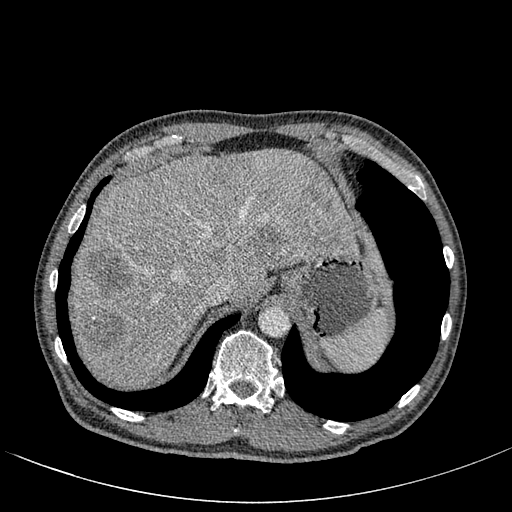 Abdomen | CT slice
hepatic_lesion:
  - <box>79,309,125,353</box>
  - <box>315,193,330,209</box>
  - <box>209,160,232,183</box>
  - <box>86,245,131,295</box>
  - <box>254,229,282,258</box>
  - <box>217,247,223,256</box>
liver:
  - <box>72,148,355,386</box>